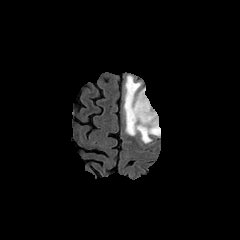
FLAIR MR.
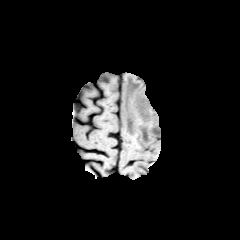
Same slice, T1-weighted MRI.
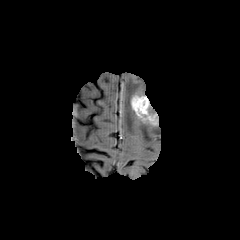
Post-contrast T1-weighted MR image of the same slice.
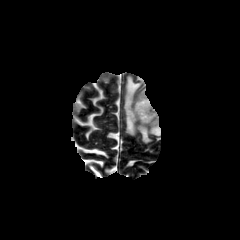
T2-weighted MRI.
Head
Enhancing tumor = left=131, top=95, right=158, bottom=125.
Edema = left=122, top=75, right=160, bottom=144.
Non-enhancing tumor core = left=148, top=106, right=156, bottom=115.